Slice 628/917; CT scan slice; Field of view 429 mm wide, 0.70 mm slice spacing; Abdomen 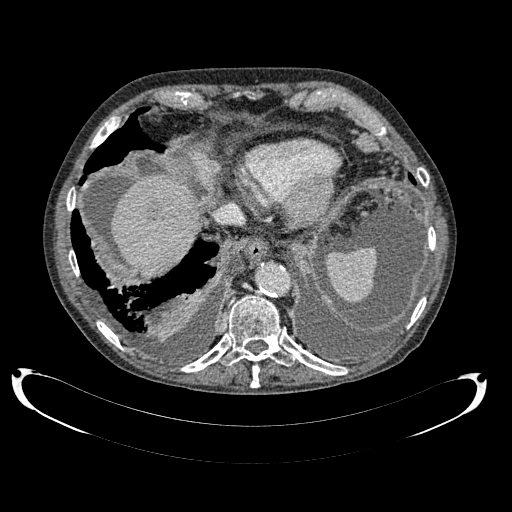

The liver lesion is bounded by box=[141, 201, 160, 220]. The liver appears at box=[111, 175, 200, 276].